Computed tomography; Liver
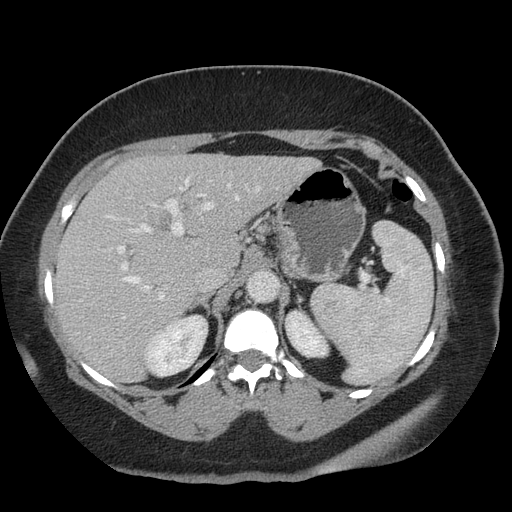

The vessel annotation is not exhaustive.
Top 15 of 17 hepatic vessel regions at 181:177:190:190, 166:199:176:209, 255:188:259:191, 228:184:230:187, 159:292:163:299, 203:203:212:209, 172:223:182:234, 130:225:148:231, 122:277:139:283, 144:286:149:291, 117:247:123:252, 105:215:113:218, 122:264:126:270, 236:197:238:200, 199:194:204:196.